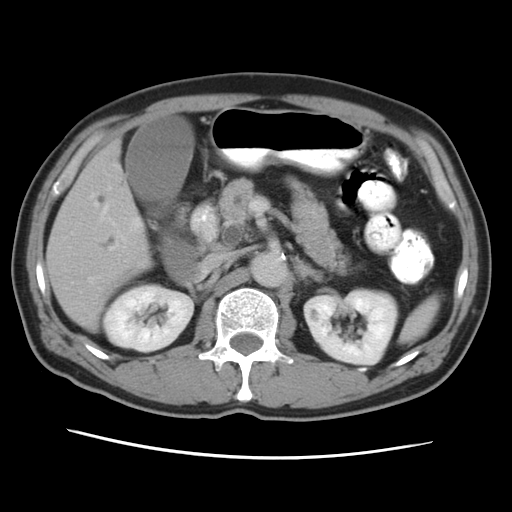
Abdomen. CT. Pancreas: bounding box (219, 178, 256, 220), (291, 183, 365, 277).